Slice 29 of 83. Computed tomography.
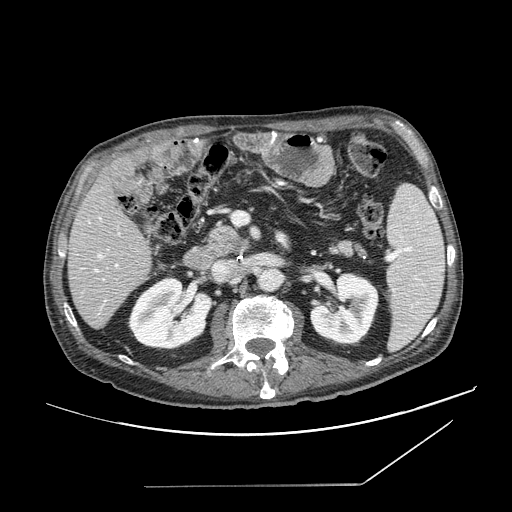

The pancreatic tumor is located at [x1=231, y1=239, x2=243, y2=253]. 2 pancreas regions are bounded by [x1=208, y1=227, x2=246, y2=254], [x1=336, y1=242, x2=356, y2=255].